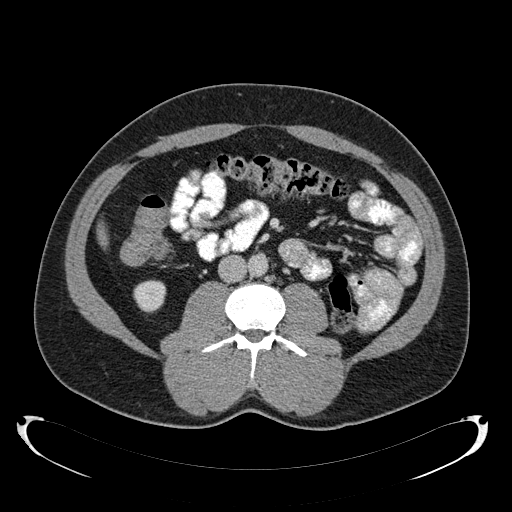 Liver. CT slice.

<segmentation>
  <liver>[x1=100, y1=227, x2=106, y2=244]</liver>
  <kidney>[x1=134, y1=281, x2=165, y2=311]</kidney>
</segmentation>